Image size 512x512. CT image.
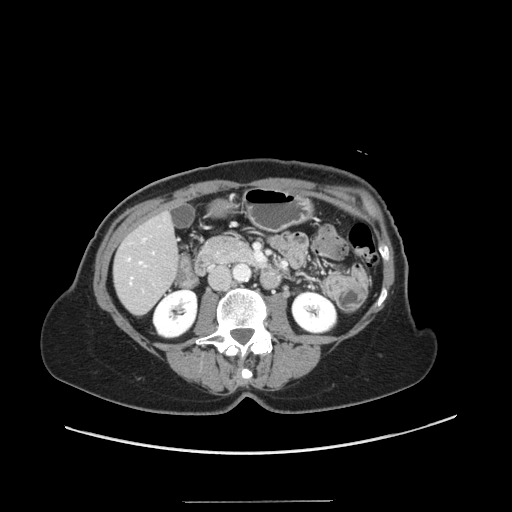

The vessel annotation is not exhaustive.
Hepatic vessel at (x1=127, y1=257, x2=130, y2=259), (x1=130, y1=277, x2=132, y2=283), (x1=140, y1=261, x2=145, y2=265), (x1=143, y1=238, x2=145, y2=240).